Field of view 35 mm wide, 1.00 mm slice spacing, Medial temporal lobe, MR 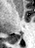 posterior hippocampus: bbox(16, 35, 21, 39)